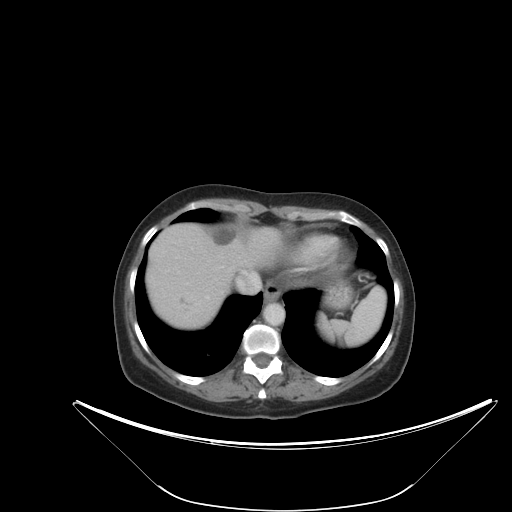

512x512. CT scan slice.
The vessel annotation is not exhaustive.
{
  "hepatic_vessel": [
    "250 278 256 289",
    "239 282 241 284",
    "243 272 253 277"
  ]
}